Computed tomography; Slice 174 of 466

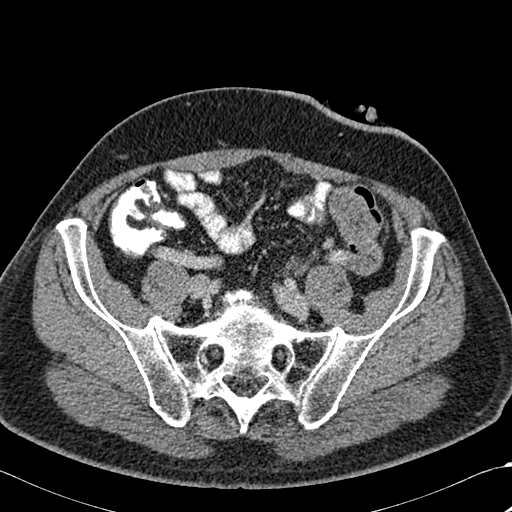
The bone appears at <bbox>56, 218, 444, 431</bbox>.